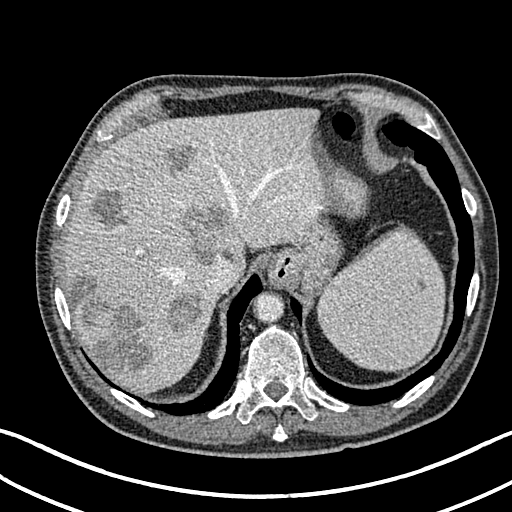

Image size 512x512; CT scan slice
Liver = x1=63, y1=109, x2=329, y2=389.
Liver lesion = x1=182, y1=206, x2=234, y2=264; x1=68, y1=275, x2=108, y2=324; x1=95, y1=305, x2=150, y2=370; x1=91, y1=190, x2=128, y2=232; x1=167, y1=292, x2=202, y2=333; x1=165, y1=146, x2=197, y2=176.